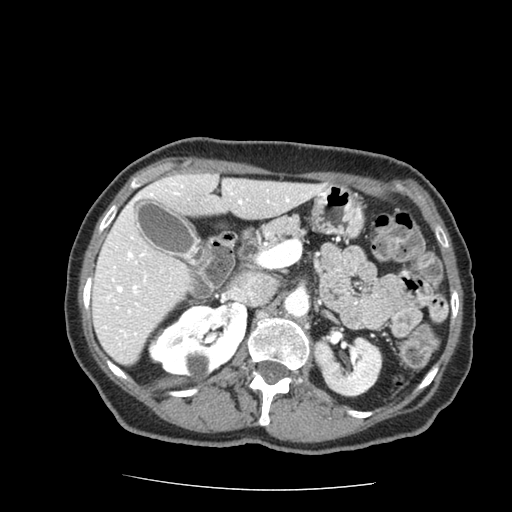
CT image | Abdomen

Pancreas: <box>253,214,308,249</box>.